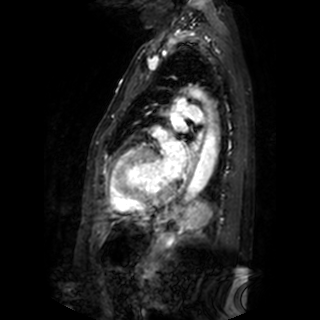 MRI

2 left atrium regions are located at {"x1": 171, "y1": 113, "x2": 183, "y2": 128}, {"x1": 161, "y1": 140, "x2": 186, "y2": 180}.